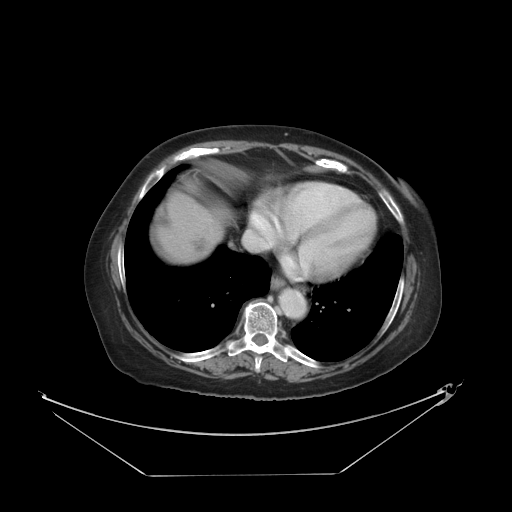

CT slice, Image size 512x512
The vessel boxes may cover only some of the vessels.
Liver tumor = left=193, top=237, right=210, bottom=253.